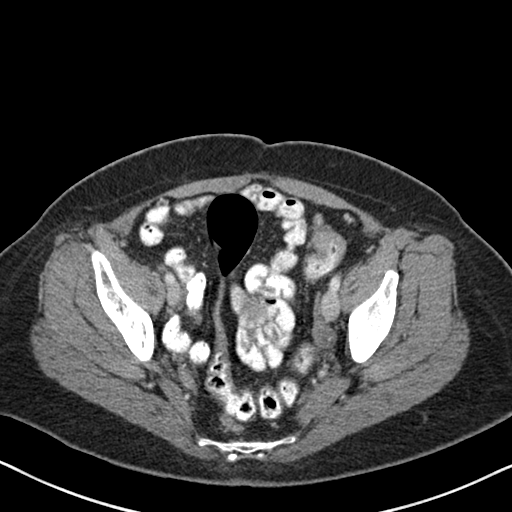 CT slice.

{"colon_tumor": ["l=314, t=232, r=345, b=264"]}